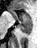

MRI. Segmented structures:
• anterior hippocampus: box(8, 8, 18, 20); box(20, 12, 31, 20)
• posterior hippocampus: box(18, 21, 31, 32)